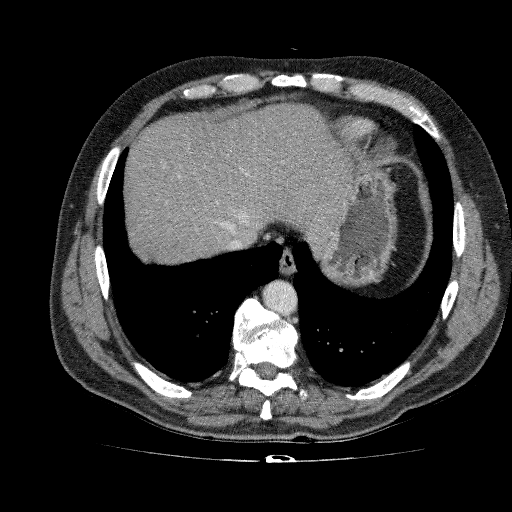 Abdomen. CT.

liver:
  - box(123, 102, 344, 265)